Brain
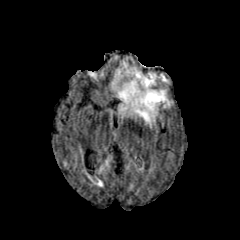
FLAIR MR.
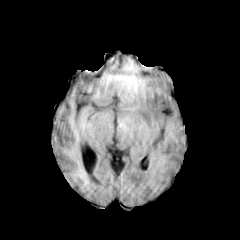
T1-weighted magnetic resonance.
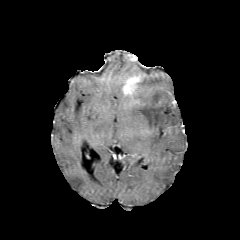
Post-contrast T1-weighted MRI.
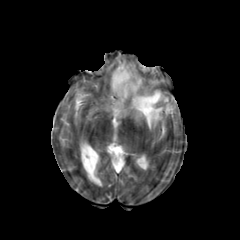
T2-weighted MRI of the same slice.
Findings:
• edema: (left=117, top=67, right=169, bottom=126)
• enhancing tumor: (left=123, top=77, right=139, bottom=94)